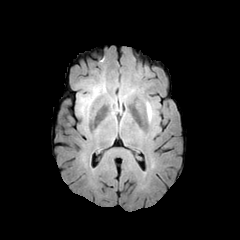
FLAIR MRI.
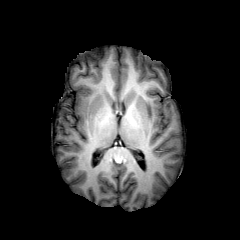
T1-weighted magnetic resonance.
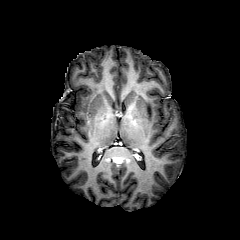
Same slice, post-contrast T1-weighted MR image.
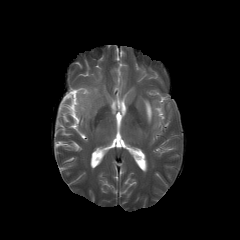
T2-weighted MR of the same slice.
Head | Image size 240x240
Edema: box(146, 101, 153, 122).